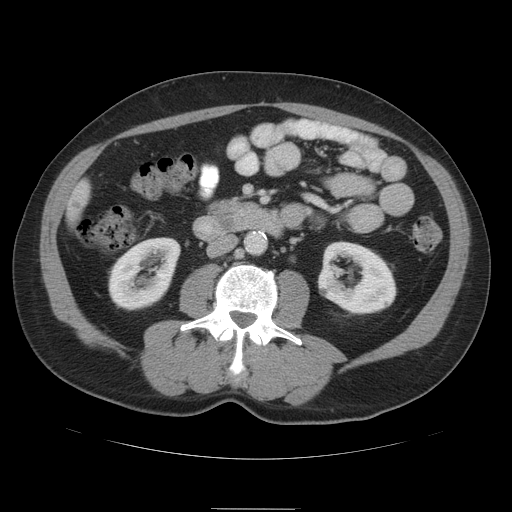
Abdomen, CT slice
The pancreas is located at [207,199,259,231].